Brain, Field of view 240 mm wide, 1.00 mm slice spacing, Slice 75 of 155
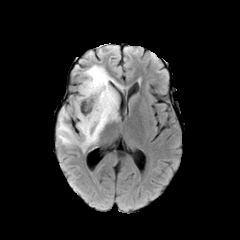
FLAIR MR.
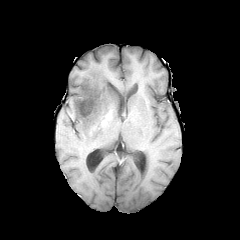
T1-weighted MR of the same slice.
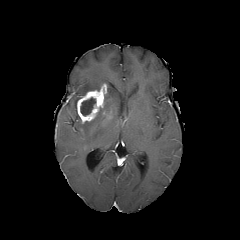
Post-contrast T1-weighted MRI.
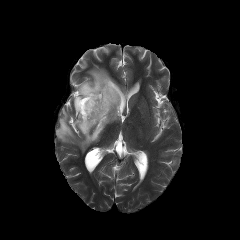
T2-weighted magnetic resonance.
edema: {"x1": 56, "y1": 107, "x2": 78, "y2": 145}, {"x1": 78, "y1": 65, "x2": 124, "y2": 95}, {"x1": 77, "y1": 89, "x2": 118, "y2": 151} | enhancing tumor: {"x1": 77, "y1": 83, "x2": 107, "y2": 123} | non-enhancing tumor core: {"x1": 98, "y1": 108, "x2": 106, "y2": 117}, {"x1": 80, "y1": 84, "x2": 100, "y2": 95}, {"x1": 80, "y1": 97, "x2": 95, "y2": 115}, {"x1": 81, "y1": 114, "x2": 99, "y2": 127}, {"x1": 104, "y1": 81, "x2": 113, "y2": 107}, {"x1": 75, "y1": 96, "x2": 81, "y2": 123}